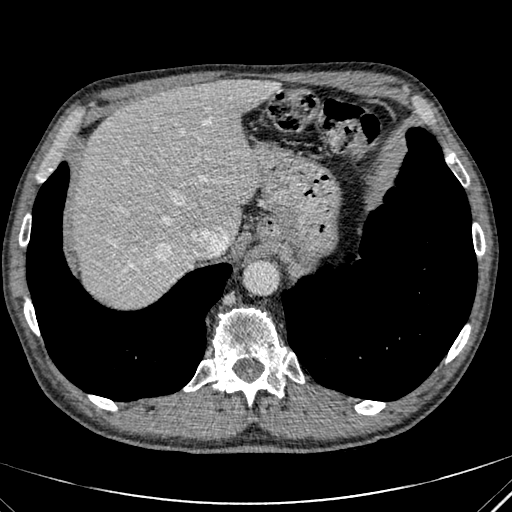 Computed tomography
{"liver": ["(74, 80, 278, 307)"]}